Computed tomography. Slice index 171. Abdomen. 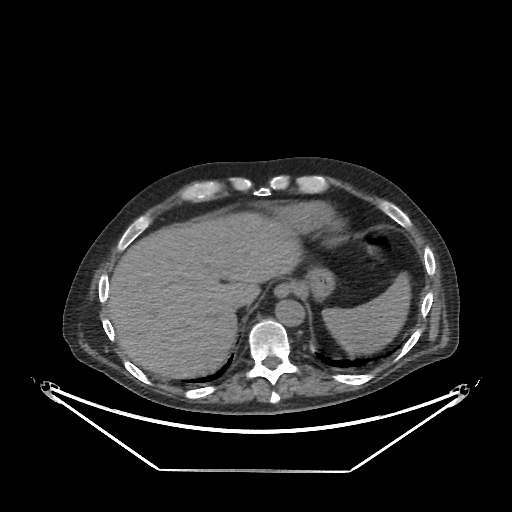
{"liver": ["x1=103 y1=213 x2=288 y2=378"]}